CT; Slice index 41; Lower abdomen 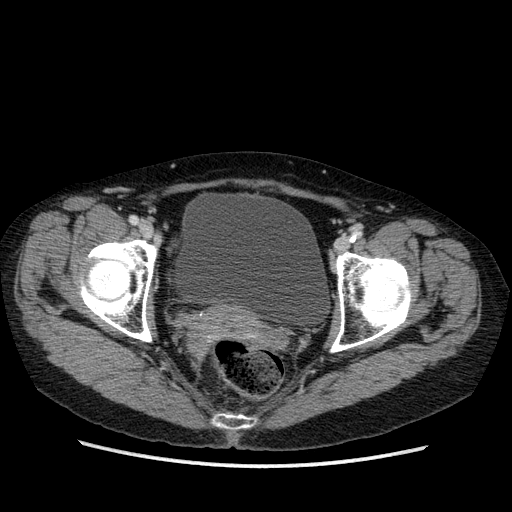 The urinary bladder appears at bbox(171, 192, 330, 327).